FLAIR magnetic resonance.
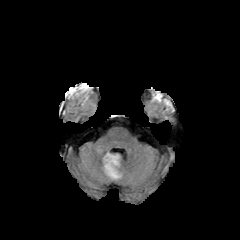
T1-weighted MR.
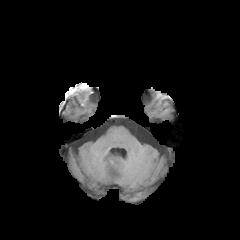
Post-contrast T1-weighted MR image.
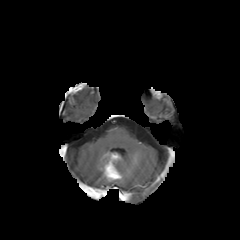
T2-weighted MR.
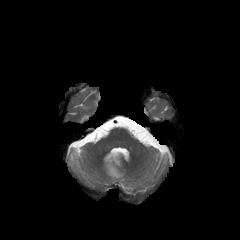
Image size 240x240. Head.
<segmentation>
  <enhancing_tumor>region(105, 154, 116, 172)</enhancing_tumor>
  <non-enhancing_tumor_core>region(106, 167, 119, 178)</non-enhancing_tumor_core>
  <edema>region(114, 155, 121, 176)</edema>
</segmentation>